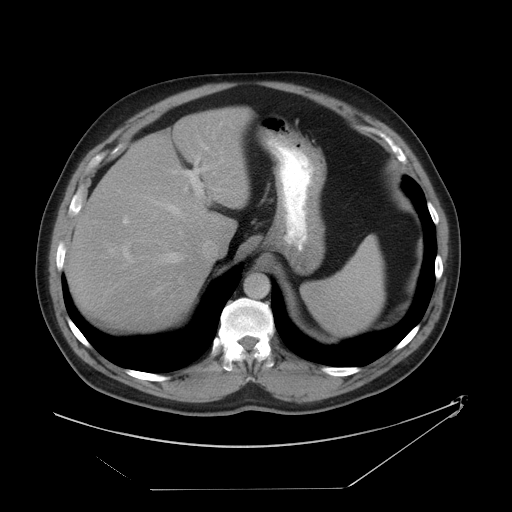
CT, 512x512
<segmentation>
  <spleen>box(303, 237, 384, 335)</spleen>
</segmentation>